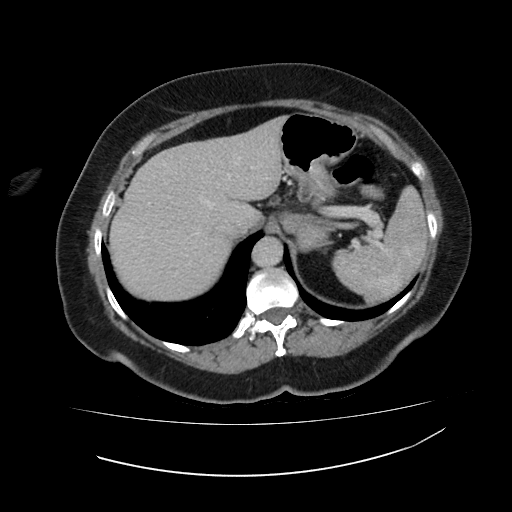
512x512; Computed tomography
Annotated regions:
- liver: region(110, 116, 287, 300)